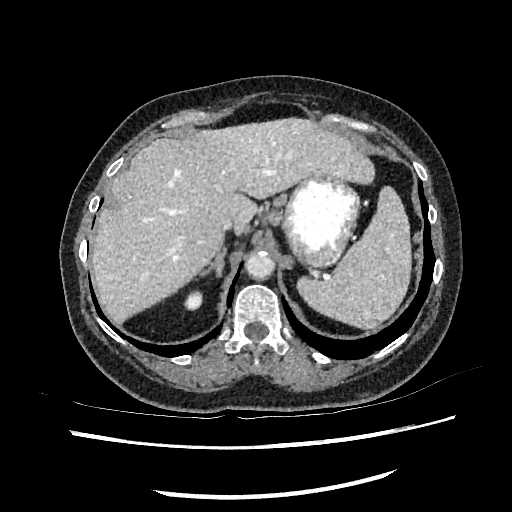 Computed tomography; Abdomen
Segmented structures:
• kidney: bbox=[188, 296, 200, 307]
• liver: bbox=[91, 118, 374, 323]